Computed tomography | 512x512 px

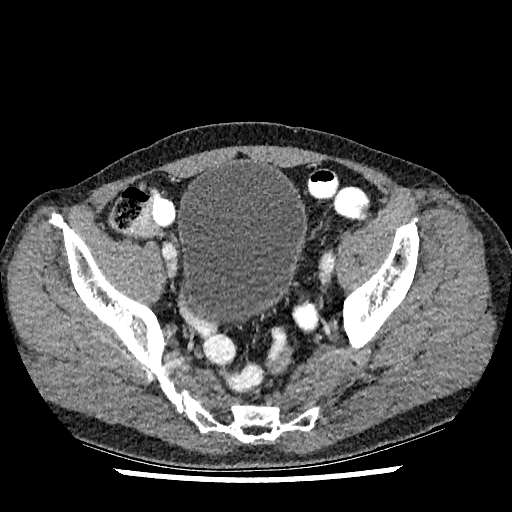
* urinary bladder: bbox=[179, 162, 304, 323]